Head
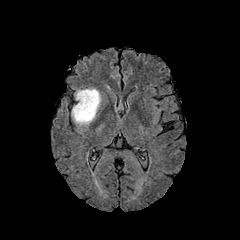
FLAIR MRI.
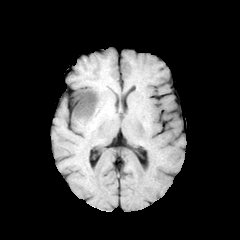
T1-weighted MRI.
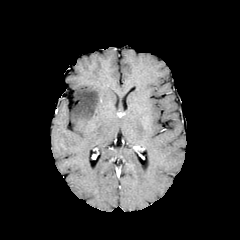
Same slice, post-contrast T1-weighted MR image.
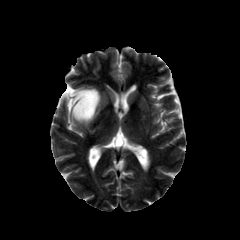
T2-weighted MRI.
The edema is at box(72, 88, 100, 124).